Image width 442 mm, Abdomen, CT, Slice 57/97

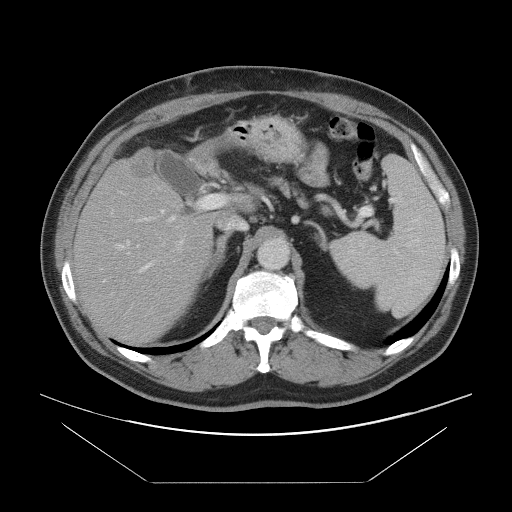

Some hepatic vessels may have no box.
Segmented structures:
- liver tumor: [x1=130, y1=152, x2=152, y2=179]
- hepatic vessel: [x1=138, y1=217, x2=151, y2=221], [x1=169, y1=216, x2=174, y2=220], [x1=161, y1=210, x2=163, y2=212], [x1=139, y1=262, x2=152, y2=271], [x1=122, y1=243, x2=126, y2=246], [x1=178, y1=240, x2=183, y2=247], [x1=116, y1=245, x2=118, y2=248]